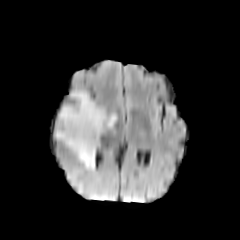
FLAIR magnetic resonance.
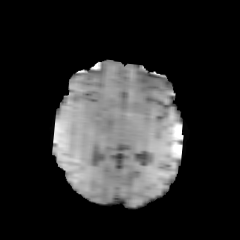
Same slice, T1-weighted magnetic resonance.
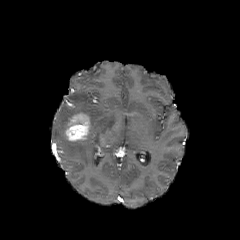
Same slice, post-contrast T1-weighted MRI.
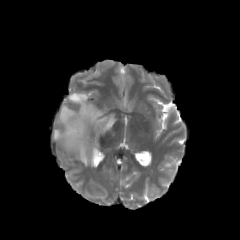
T2-weighted MR.
Head
enhancing tumor: box=[64, 113, 91, 141] | edema: box=[53, 92, 117, 168]